Slice 24 of 45; CT image; Image width 422 mm; Abdomen 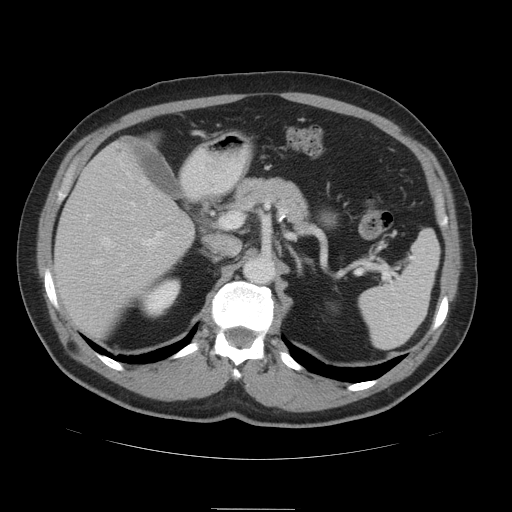 <segmentation>
  <pancreas>(223,177,313,234)</pancreas>
</segmentation>